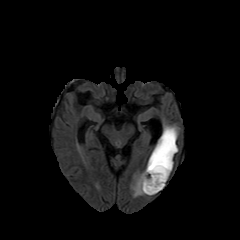
FLAIR MRI.
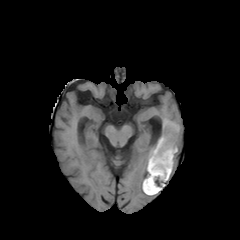
T1-weighted MRI.
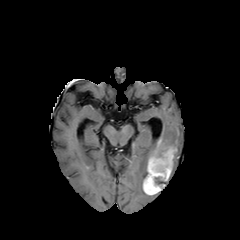
Post-contrast T1-weighted magnetic resonance.
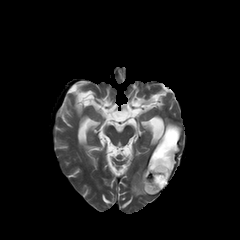
T2-weighted MRI of the same slice.
Brain, 240x240
Non-enhancing tumor core: bbox=[155, 177, 165, 190]; bbox=[158, 128, 178, 156].
Enhancing tumor: bbox=[143, 139, 173, 194].
Edema: bbox=[131, 163, 147, 197]; bbox=[162, 121, 179, 151].